Brain | Slice index 73
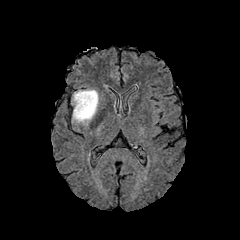
FLAIR MR image.
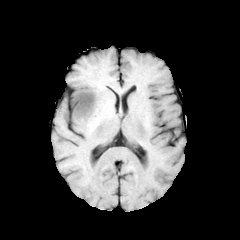
T1-weighted MR of the same slice.
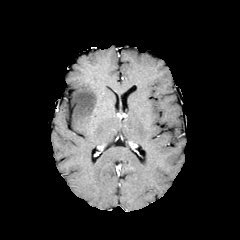
Post-contrast T1-weighted MR.
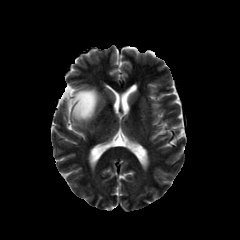
T2-weighted MRI.
The edema appears at x1=71, y1=89, x2=98, y2=122.